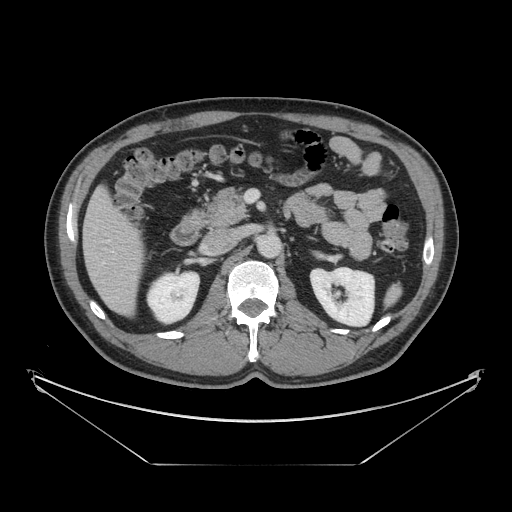 512x512 px; CT image
The pancreas lies within (199, 187, 247, 227).